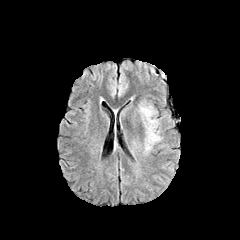
FLAIR magnetic resonance.
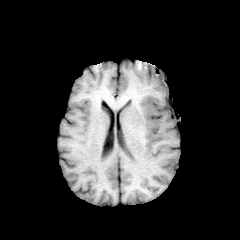
T1-weighted MRI of the same slice.
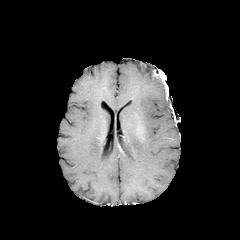
Same slice, post-contrast T1-weighted magnetic resonance.
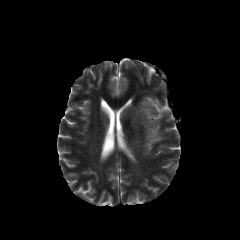
T2-weighted MRI.
240x240 | Brain
edema:
  - 138 103 162 153